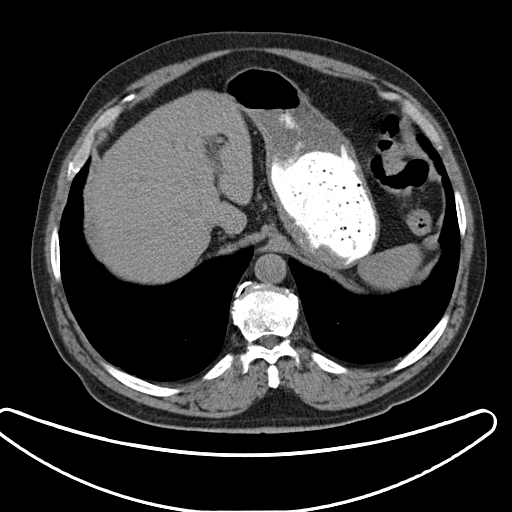 CT slice; 512x512

The spleen is at 360, 246, 420, 289.